Brain, Image width 240 mm, Slice 64 of 155
FLAIR magnetic resonance.
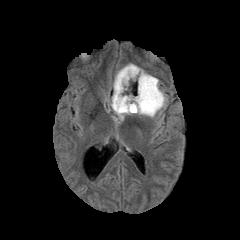
T1-weighted MR.
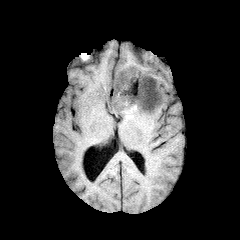
Post-contrast T1-weighted MR image.
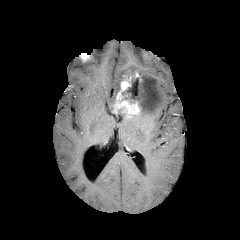
T2-weighted magnetic resonance.
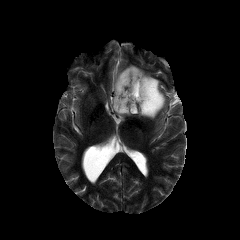
2 non-enhancing tumor core regions are bounded by 114 111 127 121, 124 76 157 113. The edema lies within 106 64 168 118. The enhancing tumor is located at 113 72 139 114.